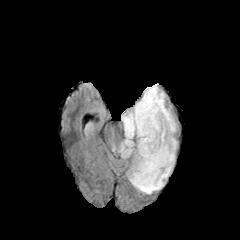
FLAIR MR.
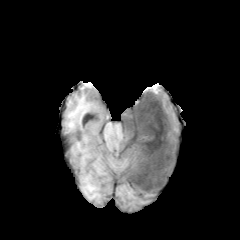
T1-weighted magnetic resonance of the same slice.
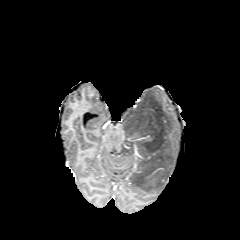
Same slice, post-contrast T1-weighted MR image.
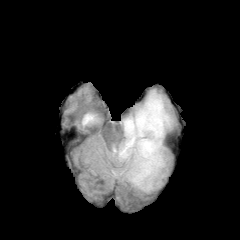
Same slice, T2-weighted MR image.
240x240 px. Head.
edema:
  - x1=118 y1=122 x2=129 y2=153
  - x1=121 y1=86 x2=176 y2=193
  - x1=121 y1=152 x2=131 y2=176
non-enhancing_tumor_core:
  - x1=121 y1=96 x2=171 y2=193